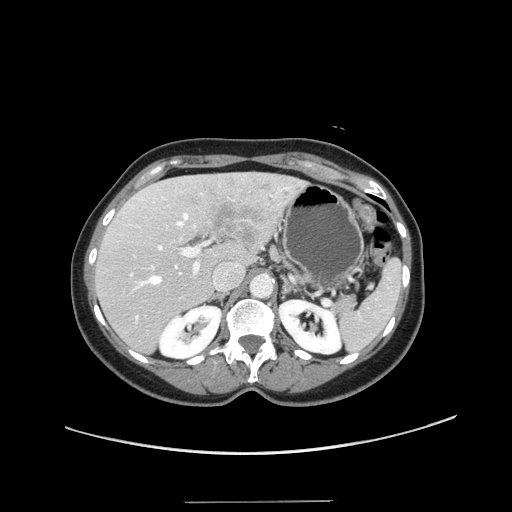
Abdomen; CT slice

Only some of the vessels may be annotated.
Hepatic vessel at (182,247,199,255), (184,214,187,219), (194,262,198,270), (213,263,242,288), (159,246,161,248), (179,272,181,273), (136,316,137,317), (204,242,207,244), (136,276,160,287), (178,221,183,225).
Liver tumor at (205,198,265,252).